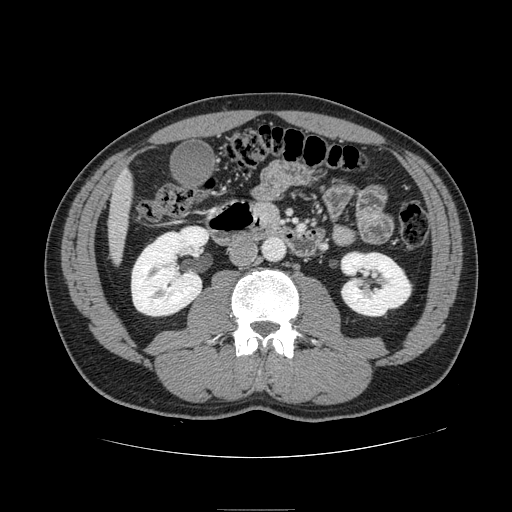

CT scan slice
{"pancreas": [{"x1": 259, "y1": 203, "x2": 277, "y2": 219}]}